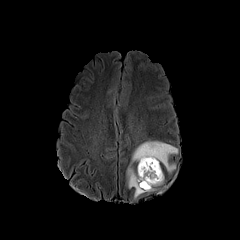
FLAIR MR.
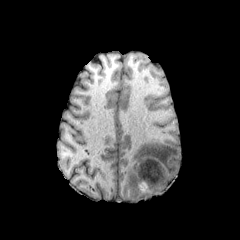
T1-weighted MR.
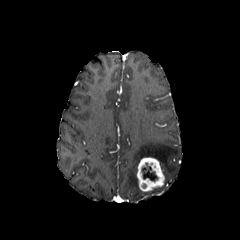
Same slice, post-contrast T1-weighted MRI.
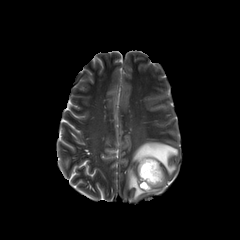
T2-weighted MR image.
Edema: x1=131 y1=141 x2=177 y2=171, x1=127 y1=164 x2=143 y2=198.
Enhancing tumor: x1=136 y1=156 x2=164 y2=192.
Non-enhancing tumor core: x1=143 y1=167 x2=156 y2=179.